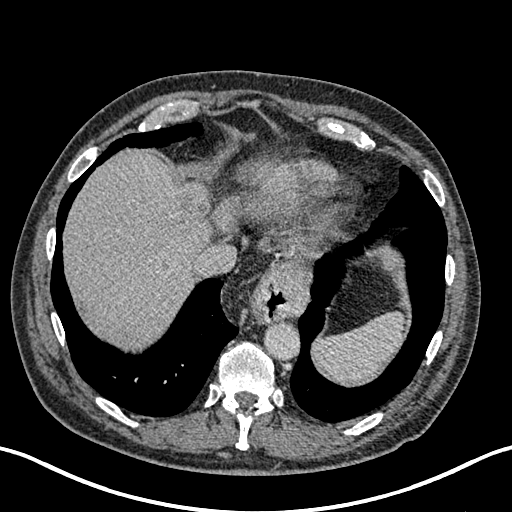 CT slice; 512x512
The hepatic lesion is bounded by 177 193 209 223. 2 liver regions are bounded by 64 150 211 346, 211 196 242 234.